512x512 px | CT scan slice | Liver 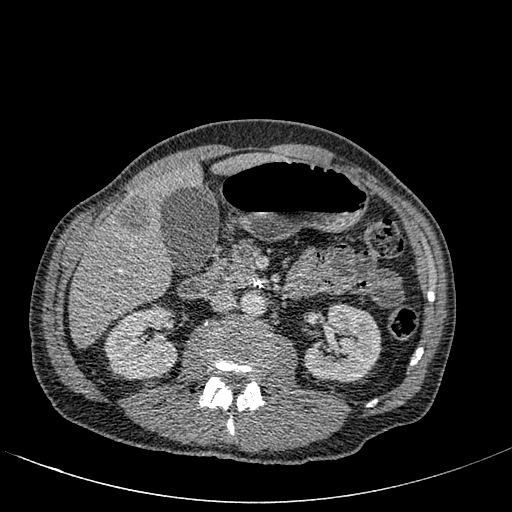 liver:
  - 212 153 287 174
  - 70 161 201 347
kidney:
  - 105 306 177 379
  - 305 304 380 381
liver_lesion:
  - 117 195 152 236